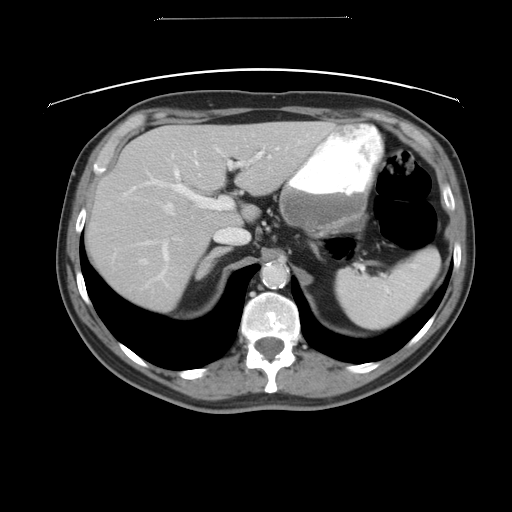 CT
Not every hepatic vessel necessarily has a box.
[15/16] hepatic vessel: 214,227,249,242; 176,182,181,184; 174,168,179,178; 146,174,155,184; 182,185,233,210; 124,186,135,195; 172,154,173,156; 298,140,299,142; 256,151,263,157; 164,203,173,213; 141,258,147,263; 242,160,252,164; 154,266,168,285; 174,237,179,239; 163,240,168,260